FLAIR MR image.
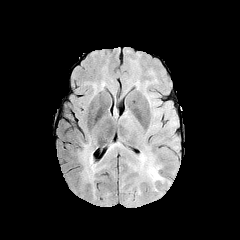
T1-weighted MR image.
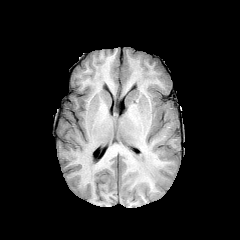
Post-contrast T1-weighted MRI.
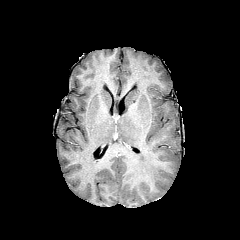
T2-weighted MR image.
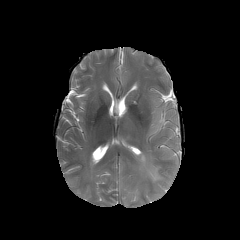
Head
2 edema regions are located at x1=78 y1=144 x2=102 y2=184, x1=134 y1=150 x2=165 y2=187.